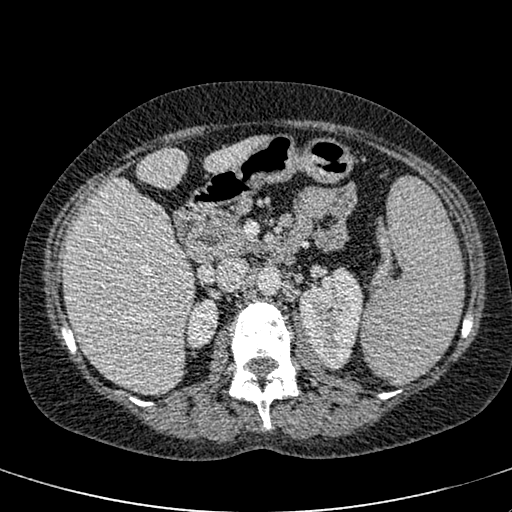

CT scan slice. <segmentation>
  <kidney>x1=300 y1=268 x2=362 y2=368, x1=187 y1=299 x2=217 y2=344</kidney>
  <liver>x1=205 y1=136 x2=269 y2=172, x1=65 y1=178 x2=193 y2=392, x1=137 y1=149 x2=185 y2=187</liver>
  <hepatic_lesion>x1=146 y1=205 x2=163 y2=221</hepatic_lesion>
</segmentation>